Slice 44 of 155
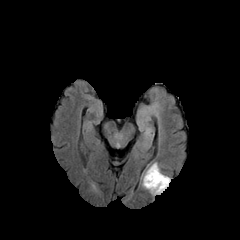
FLAIR MR.
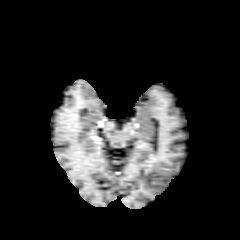
T1-weighted MRI.
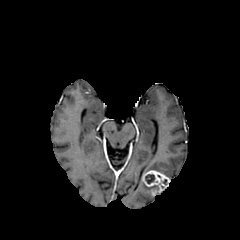
Post-contrast T1-weighted magnetic resonance.
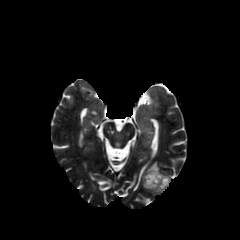
T2-weighted MRI.
{"enhancing_tumor": [{"x1": 142, "y1": 170, "x2": 170, "y2": 195}], "non-enhancing_tumor_core": [{"x1": 145, "y1": 174, "x2": 154, "y2": 183}], "edema": [{"x1": 140, "y1": 161, "x2": 160, "y2": 196}]}